Slice 15 of 32; CT slice
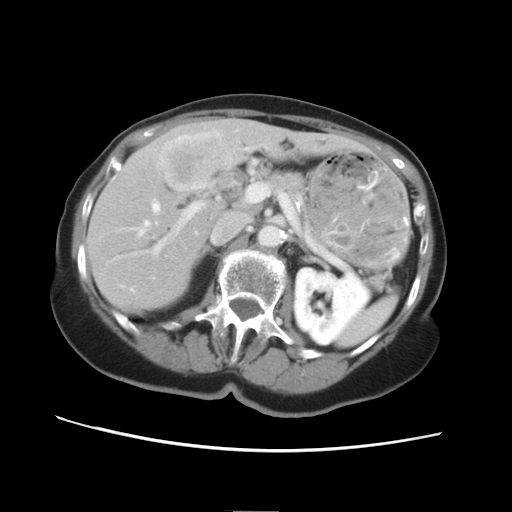
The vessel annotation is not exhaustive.
3 hepatic vessel regions are located at x1=154, y1=204, x2=158, y2=209; x1=178, y1=202, x2=204, y2=228; x1=153, y1=238, x2=167, y2=253. The liver tumor is located at x1=160, y1=132, x2=227, y2=190.